Field of view 36x53 mm; MRI; Hippocampus
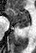 posterior hippocampus: (x1=16, y1=23, x2=28, y2=28) | anterior hippocampus: (x1=7, y1=8, x2=29, y2=22)